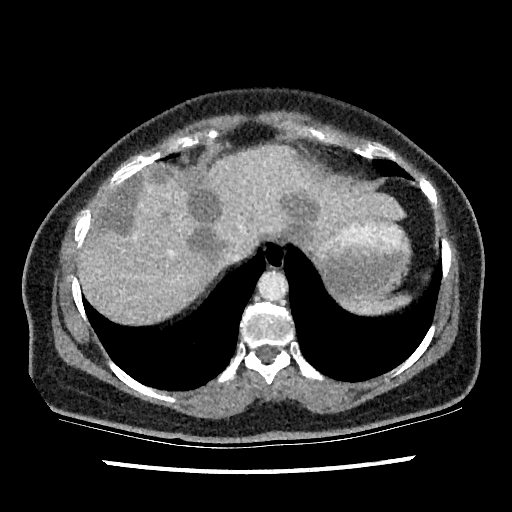
Computed tomography.

liver:
  - (197,146,402,247)
  - (80,164,229,324)
hepatic_lesion:
  - (95,175,141,233)
  - (180,168,228,257)
  - (154,165,172,182)
  - (280,193,317,242)